Image size 512x512; CT; Slice 495 of 836
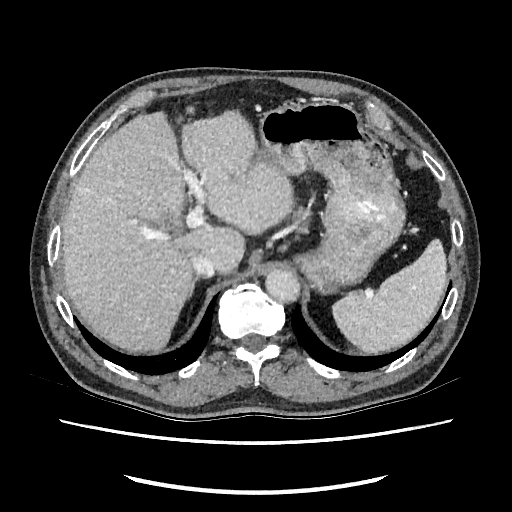
Liver — x1=182, y1=113, x2=290, y2=232; x1=62, y1=113, x2=243, y2=349.